FLAIR MR image.
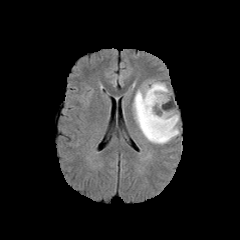
T1-weighted MR image.
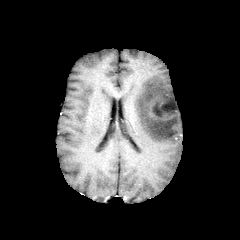
Post-contrast T1-weighted MRI.
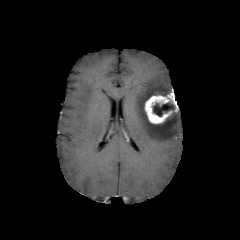
T2-weighted magnetic resonance.
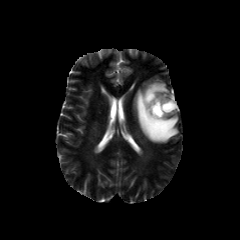
Head
The enhancing tumor is bounded by 144:89:178:124. The non-enhancing tumor core appears at 153:102:174:116. The edema is bounded by 133:79:179:144.